FLAIR magnetic resonance.
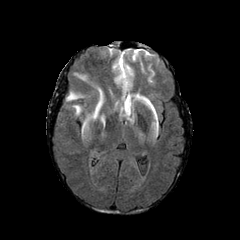
T1-weighted MRI.
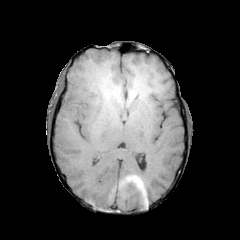
Post-contrast T1-weighted MR.
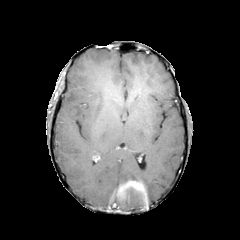
T2-weighted MR image.
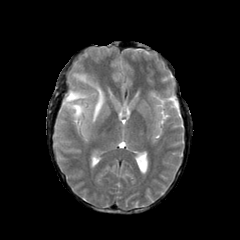
240x240 px
Edema: (92,87,104,120), (65,88,85,115), (73,73,87,81).